FLAIR magnetic resonance.
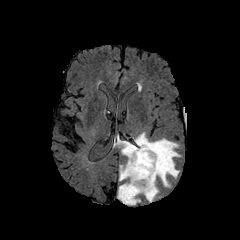
T1-weighted MR.
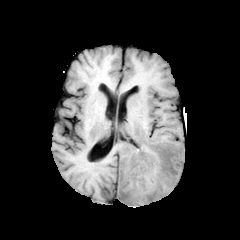
Post-contrast T1-weighted MRI.
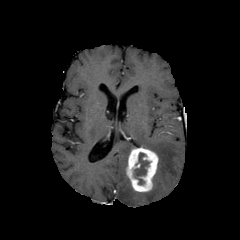
T2-weighted MRI.
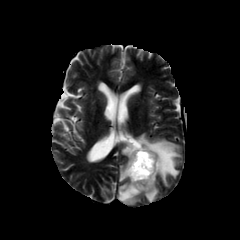
Head
Findings:
* edema: rect(112, 132, 181, 205)
* non-enhancing tumor core: rect(136, 153, 147, 175)
* enhancing tumor: rect(125, 145, 159, 192)